CT. Slice index 512.

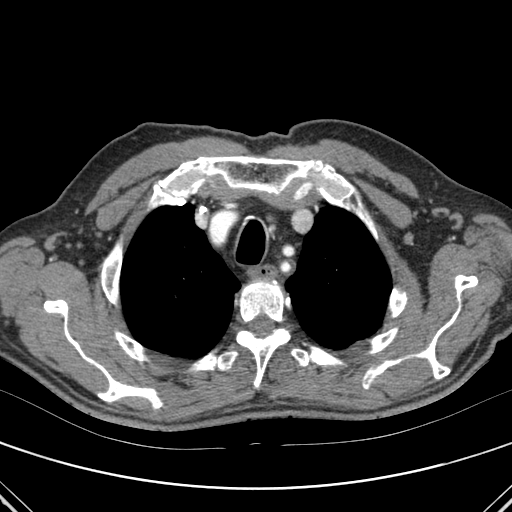
{"bone": ["x1=389, y1=288, x2=407, y2=317", "x1=101, y1=242, x2=121, y2=304", "x1=370, y1=328, x2=397, y2=353", "x1=291, y1=347, x2=343, y2=366", "x1=44, y1=299, x2=162, y2=408", "x1=149, y1=156, x2=376, y2=238", "x1=239, y1=280, x2=289, y2=322", "x1=418, y1=309, x2=459, y2=379", "x1=236, y1=326, x2=290, y2=387", "x1=115, y1=331, x2=147, y2=360", "x1=190, y1=351, x2=237, y2=371", "x1=455, y1=275, x2=477, y2=301", "x1=364, y1=359, x2=401, y2=388"], "lung": ["x1=120, y1=203, x2=240, y2=358", "x1=285, y1=206, x2=391, y2=349"]}